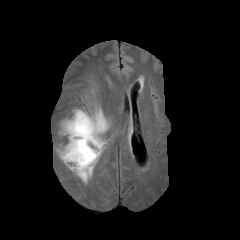
FLAIR MR image.
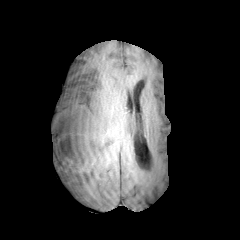
T1-weighted MRI.
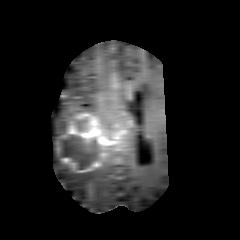
Same slice, post-contrast T1-weighted MRI.
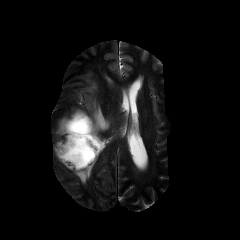
T2-weighted magnetic resonance.
Brain | Image size 240x240
Enhancing tumor: box=[79, 162, 101, 172]; box=[67, 114, 106, 159].
Edema: box=[54, 145, 92, 183]; box=[57, 107, 110, 136].
Non-enhancing tumor core: box=[56, 118, 106, 174].